Image width 240 mm | Brain
FLAIR MRI.
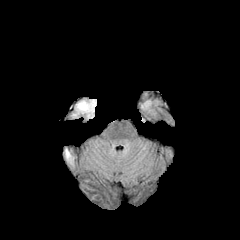
T1-weighted MR.
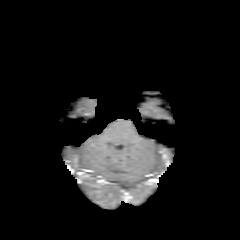
Post-contrast T1-weighted MRI.
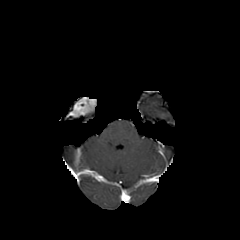
T2-weighted MRI.
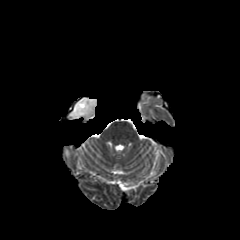
{"enhancing_tumor": ["70:98:96:117"]}